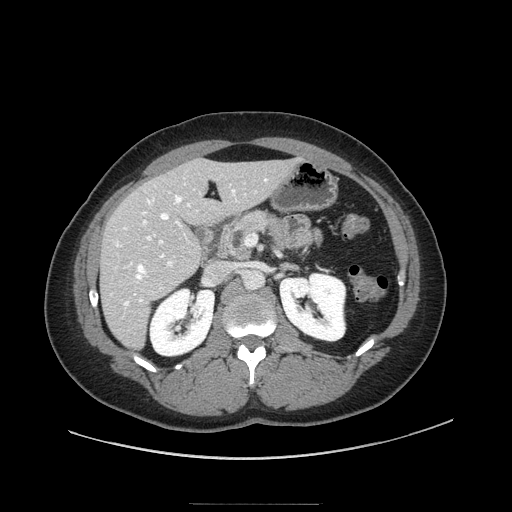 512x512 px. Computed tomography.

{"pancreas": ["(217, 209, 291, 260)"]}